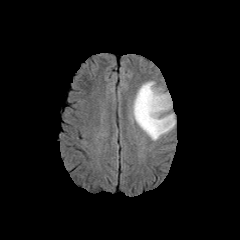
FLAIR MRI.
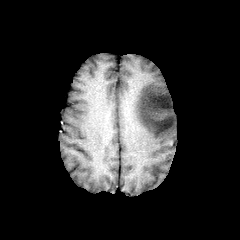
T1-weighted magnetic resonance of the same slice.
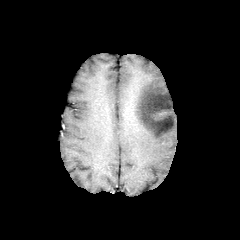
Post-contrast T1-weighted MR.
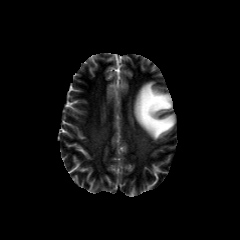
Same slice, T2-weighted MR image.
Brain
The edema is at {"x1": 132, "y1": 81, "x2": 175, "y2": 141}.